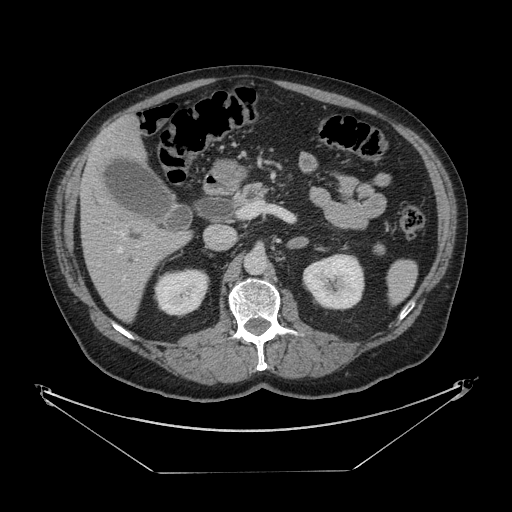

CT scan slice, Image size 512x512

Pancreas = x1=238, y1=184, x2=266, y2=202.